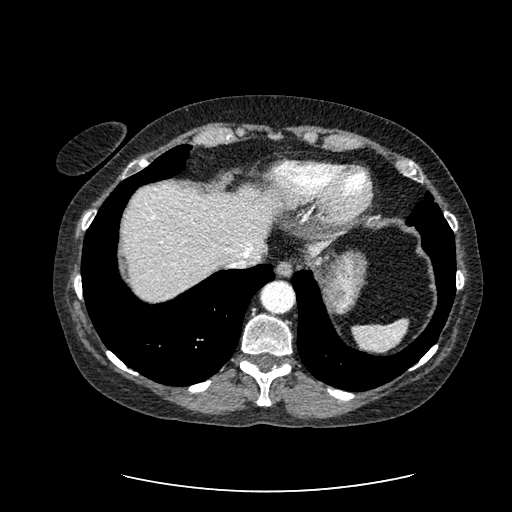
512x512 px | CT scan slice | Liver

• liver: left=123, top=184, right=269, bottom=299; left=307, top=237, right=333, bottom=255